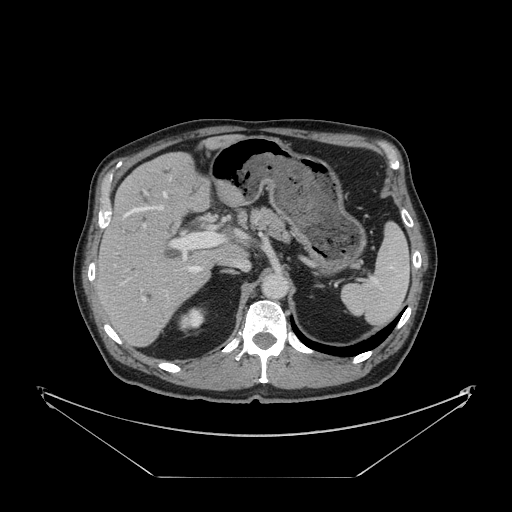

512x512, CT image, Liver
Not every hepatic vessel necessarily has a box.
Hepatic vessel at x1=163 y1=193 x2=166 y2=196, x1=140 y1=290 x2=141 y2=291, x1=171 y1=232 x2=223 y2=256, x1=142 y1=298 x2=144 y2=300, x1=143 y1=224 x2=145 y2=227, x1=189 y1=266 x2=200 y2=271, x1=123 y1=206 x2=162 y2=217.